Thorax. CT image. Slice index 485. Image width 335 mm.

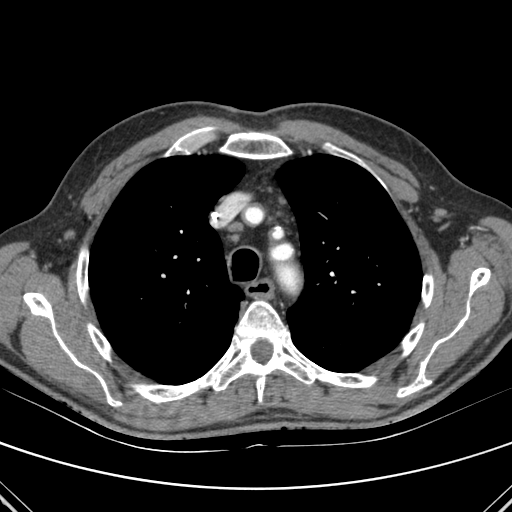
lung: x1=88, y1=155, x2=244, y2=384; x1=276, y1=154, x2=422, y2=372 | bone: x1=469, y1=267, x2=490, y2=296; x1=402, y1=322, x2=424, y2=356; x1=165, y1=127, x2=214, y2=156; x1=131, y1=300, x2=377, y2=402; x1=87, y1=323, x2=110, y2=360; x1=326, y1=143, x2=366, y2=167; x1=23, y1=292, x2=122, y2=406; x1=220, y1=132, x2=291, y2=159; x1=397, y1=301, x2=469, y2=397; x1=422, y1=274, x2=433, y2=307; x1=76, y1=249, x2=88, y2=303